Field of view 400 mm wide, 0.80 mm slice spacing. CT. 512x512 px. Liver.

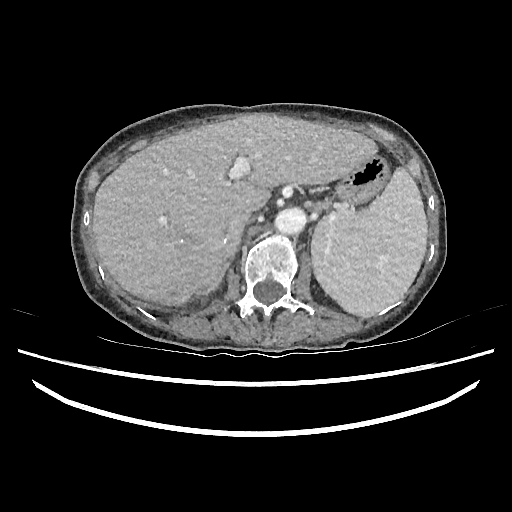
The liver appears at left=93, top=114, right=375, bottom=303.